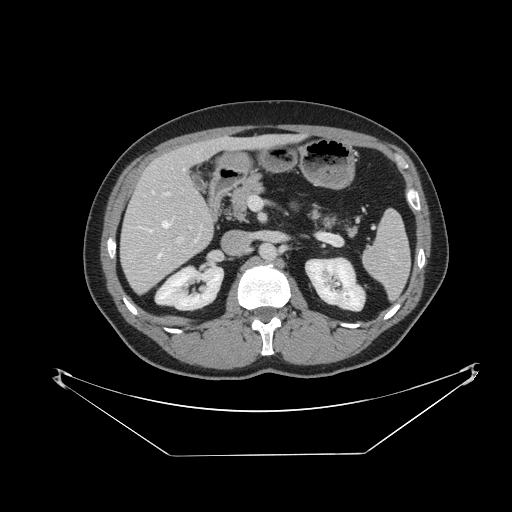
Computed tomography

spleen: <box>364,211,409,297</box>